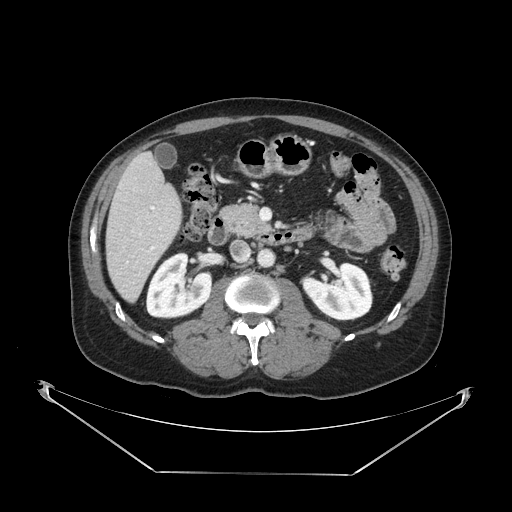

Image size 512x512 | Abdomen | CT slice
{"pancreas": ["[220,203,270,236]"]}